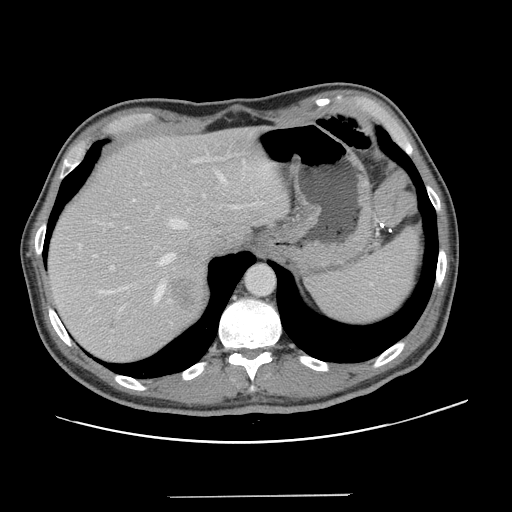 Abdomen | CT image

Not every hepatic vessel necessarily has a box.
The top 15 hepatic vessel regions (of 16) are located at bbox(156, 206, 158, 207); bbox(93, 254, 96, 257); bbox(153, 283, 164, 304); bbox(159, 254, 174, 264); bbox(193, 158, 202, 162); bbox(245, 200, 262, 205); bbox(79, 244, 81, 249); bbox(169, 219, 186, 228); bbox(126, 226, 128, 227); bbox(132, 199, 135, 201); bbox(98, 290, 112, 293); bbox(168, 299, 170, 301); bbox(229, 205, 241, 208); bbox(110, 265, 114, 270); bbox(119, 307, 123, 311). The liver tumor is at bbox(169, 277, 201, 311).